CT slice. Slice 31 of 49. 512x512 px. 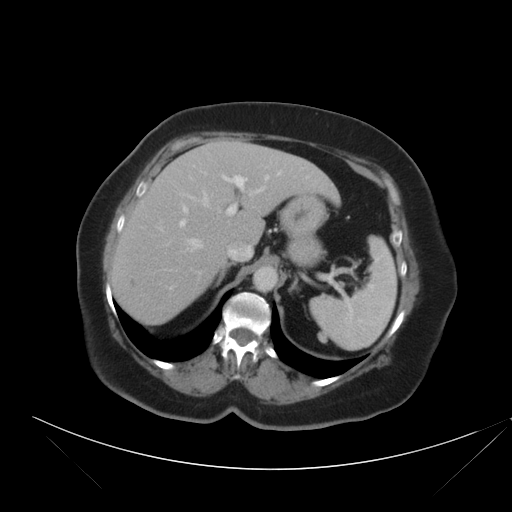

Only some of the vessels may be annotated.
• hepatic vessel: (left=202, top=193, right=208, bottom=206), (left=188, top=239, right=202, bottom=250), (left=265, top=175, right=268, bottom=180), (left=189, top=176, right=191, bottom=178), (left=180, top=220, right=185, bottom=226), (left=250, top=187, right=264, bottom=195), (left=219, top=210, right=220, bottom=211), (left=307, top=176, right=308, bottom=177), (left=222, top=174, right=247, bottom=189), (left=170, top=287, right=172, bottom=289), (left=226, top=206, right=235, bottom=215), (left=182, top=203, right=187, bottom=212), (left=158, top=228, right=162, bottom=230), (left=200, top=170, right=206, bottom=174), (left=180, top=193, right=194, bottom=198)